Slice index 340 | 512x512 | Computed tomography
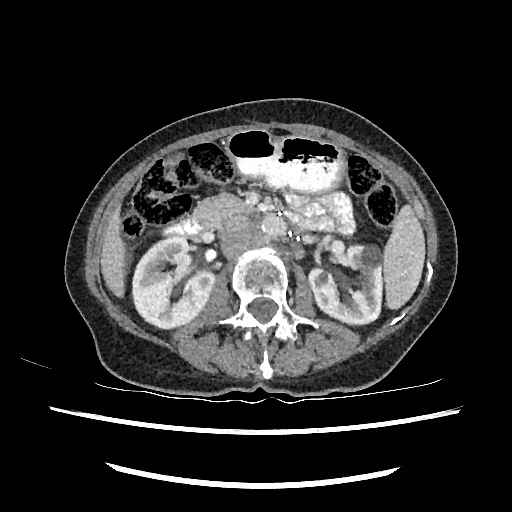 Annotated regions:
- kidney: [133, 238, 213, 327], [309, 244, 383, 323]
- liver: [101, 204, 124, 295]